Slice index 180; 512x512; CT scan slice
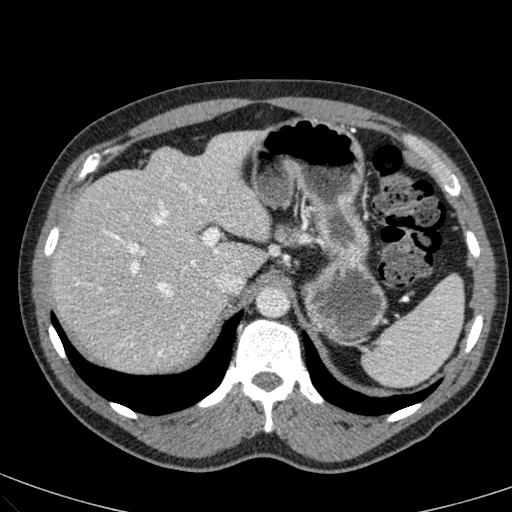

The liver is bounded by 51, 134, 267, 372.